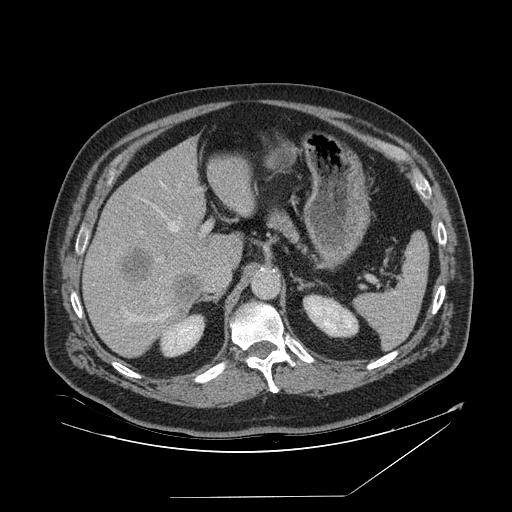 CT image; Image size 512x512

The spleen lies within rect(353, 234, 428, 348).